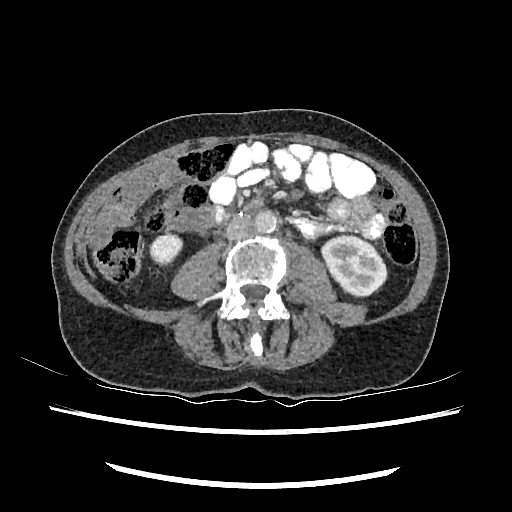
Abdomen, CT image, 512x512
Kidney: bbox=[152, 236, 180, 261]; bbox=[322, 237, 385, 295].